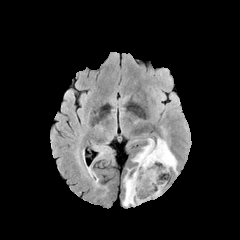
FLAIR MR.
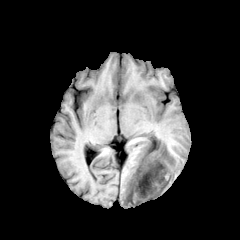
T1-weighted MRI.
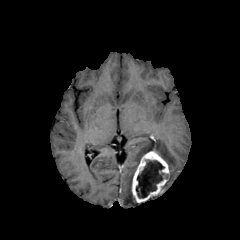
Post-contrast T1-weighted MR of the same slice.
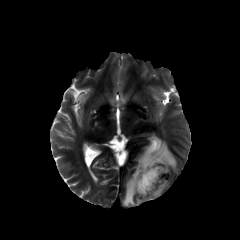
Same slice, T2-weighted MRI.
Head
• edema: box=[123, 167, 140, 205]; box=[156, 138, 177, 173]; box=[133, 138, 154, 164]
• non-enhancing tumor core: box=[136, 161, 164, 198]
• enhancing tumor: box=[131, 149, 169, 203]